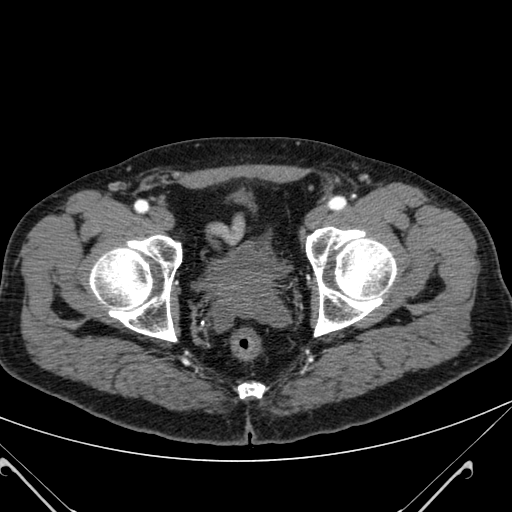 Pelvis. CT slice.
2 urinary bladder regions appear at 209,233,279,287; 230,190,255,211.